Slice index 417; Liver; CT image; Image size 512x512
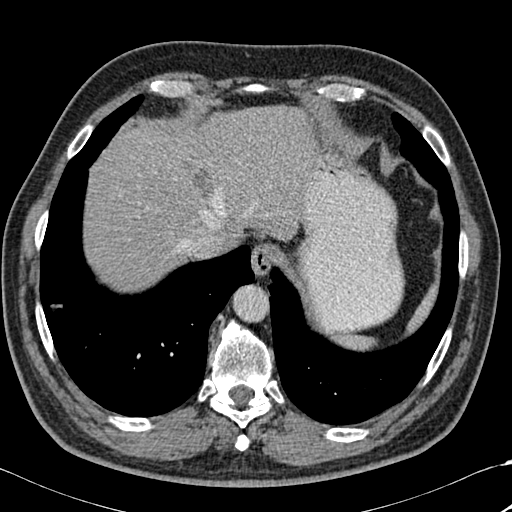 Segmented structures:
- focal liver lesion: (x1=182, y1=160, x2=191, y2=168), (x1=192, y1=168, x2=214, y2=198)
- lung: (x1=268, y1=112, x2=459, y2=425), (x1=40, y1=95, x2=254, y2=416)
- liver: (x1=222, y1=221, x2=243, y2=250), (x1=85, y1=107, x2=309, y2=287)
- bone: (x1=151, y1=81, x2=182, y2=94), (x1=459, y1=233, x2=467, y2=275), (x1=235, y1=435, x2=248, y2=450), (x1=345, y1=87, x2=363, y2=98), (x1=35, y1=213, x2=47, y2=246), (x1=426, y1=330, x2=450, y2=381), (x1=423, y1=126, x2=449, y2=164), (x1=199, y1=321, x2=283, y2=427), (x1=36, y1=306, x2=52, y2=356), (x1=68, y1=125, x2=91, y2=157), (x1=326, y1=428, x2=367, y2=442), (x1=109, y1=417, x2=150, y2=431)